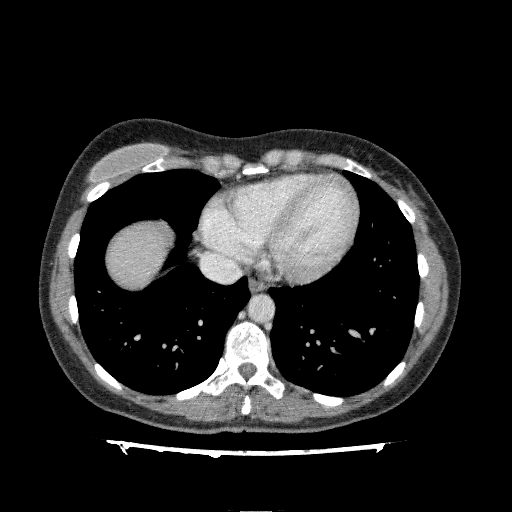
Computed tomography

liver:
  - [x1=106, y1=221, x2=170, y2=288]